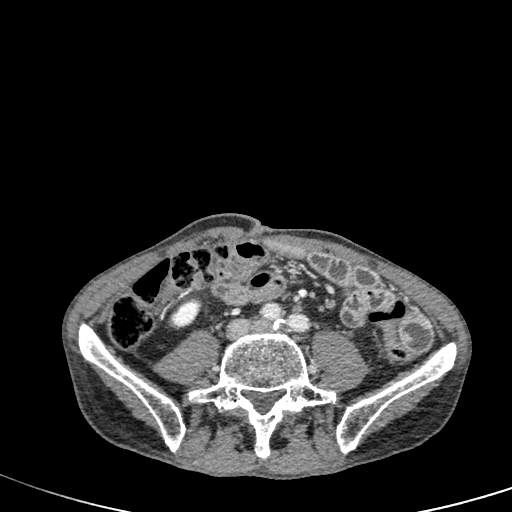 CT. 512x512 px. Abdomen.

kidney: (172,301,198,326)